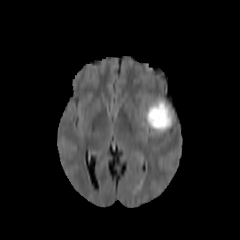
FLAIR MR image.
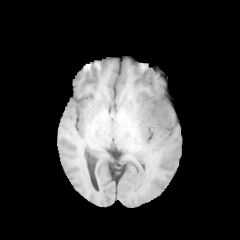
T1-weighted MRI of the same slice.
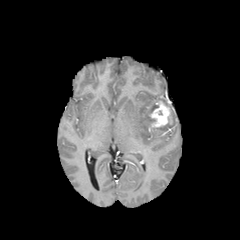
Post-contrast T1-weighted MR image.
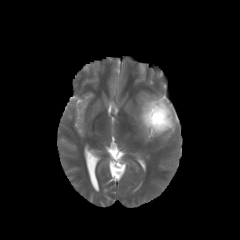
Same slice, T2-weighted MRI.
Brain. 240x240.
enhancing_tumor:
  - [149, 100, 174, 128]
edema:
  - [139, 96, 175, 141]